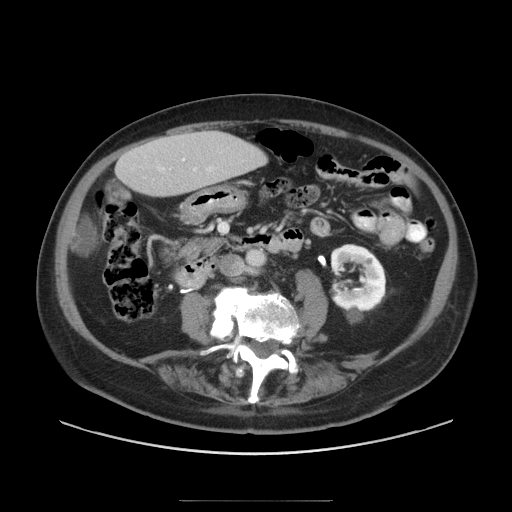 Computed tomography
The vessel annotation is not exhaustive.
{"hepatic_vessel": [{"x1": 158, "y1": 166, "x2": 163, "y2": 171}, {"x1": 194, "y1": 168, "x2": 196, "y2": 170}, {"x1": 208, "y1": 166, "x2": 213, "y2": 171}, {"x1": 183, "y1": 159, "x2": 184, "y2": 160}]}